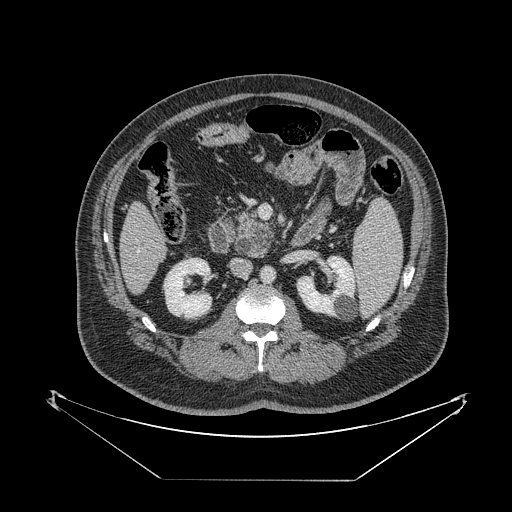

Abdomen. CT image.
* pancreas: {"x1": 235, "y1": 213, "x2": 274, "y2": 257}